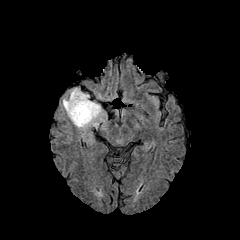
FLAIR MR image.
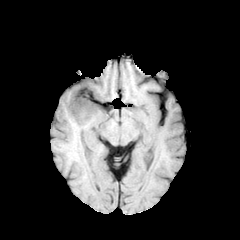
T1-weighted MR image.
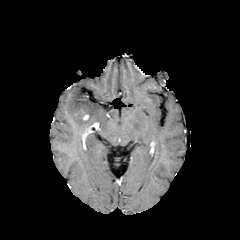
Post-contrast T1-weighted MR image of the same slice.
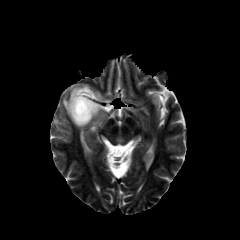
T2-weighted magnetic resonance.
Head
edema: x1=62, y1=87, x2=102, y2=127